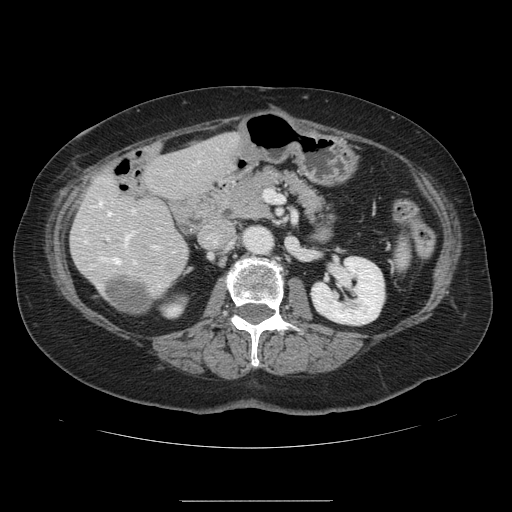 Computed tomography. Liver. 512x512.
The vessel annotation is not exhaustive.
Segmented structures:
* hepatic vessel: [85,240,87,242], [133,261,135,263], [124,233,130,244], [108,212,110,215], [131,209,134,211], [153,245,158,248], [99,255,119,262], [106,236,108,238], [98,200,101,205]
* liver tumor: [109,280,153,311]